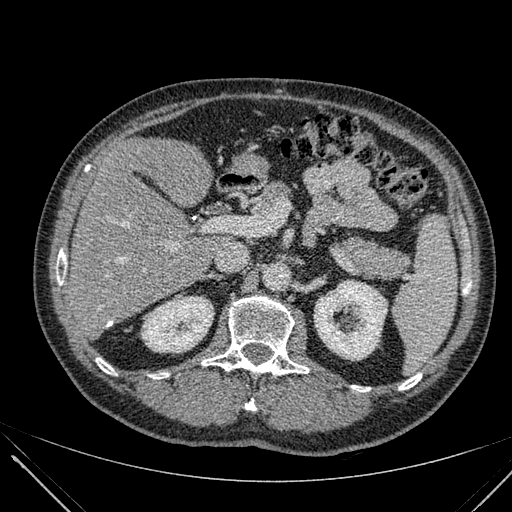

CT image, Abdomen
The liver is at (70, 136, 235, 334). 2 kidney regions are bounded by (142, 297, 213, 352), (314, 281, 386, 359).